Field of view 240x240 mm
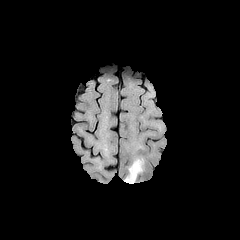
FLAIR MR.
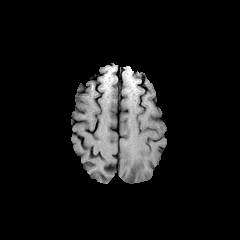
T1-weighted magnetic resonance of the same slice.
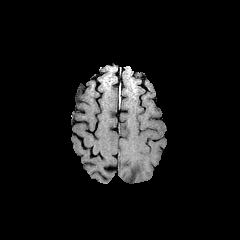
Post-contrast T1-weighted MR.
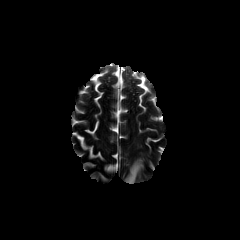
T2-weighted MR image of the same slice.
The edema is at region(124, 160, 141, 183).